Slice 13/26. MRI. Hippocampus. Image width 34 mm. 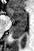
The anterior hippocampus is located at <bbox>8, 8, 26, 21</bbox>. The posterior hippocampus is located at <bbox>11, 22, 27, 38</bbox>.